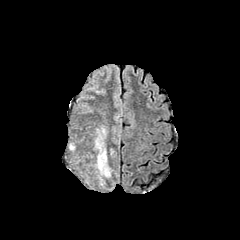
FLAIR MR.
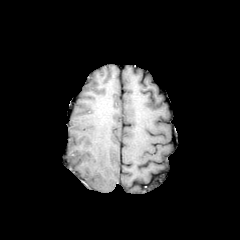
T1-weighted MRI.
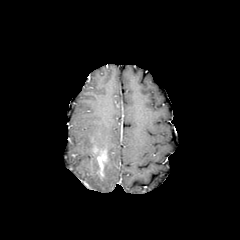
Post-contrast T1-weighted MRI of the same slice.
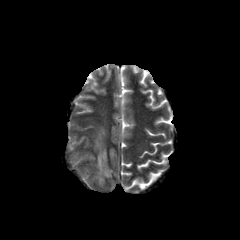
T2-weighted MRI of the same slice.
240x240 px
The enhancing tumor is bounded by box(97, 149, 107, 176). 2 edema regions appear at box(103, 161, 110, 177); box(95, 135, 102, 156).